CT scan slice | 512x512 px

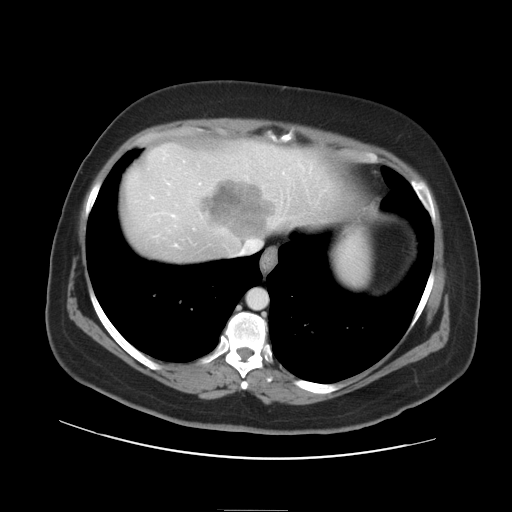 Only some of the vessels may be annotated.
<segmentation>
  <hepatic_vessel>271 216 283 225, 283 171 284 174, 171 214 175 217, 238 238 261 252</hepatic_vessel>
  <liver_tumor>203 183 271 238</liver_tumor>
</segmentation>